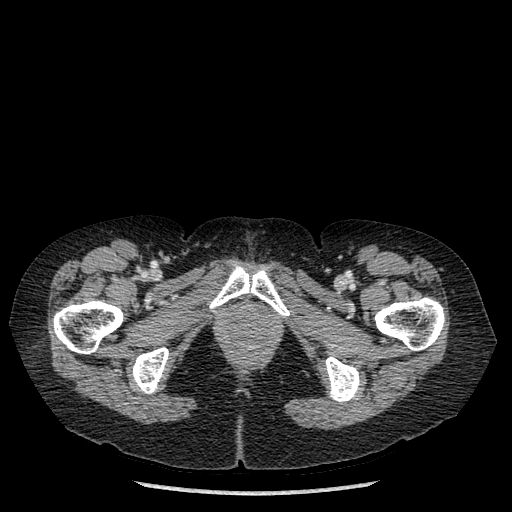 CT slice; Image size 512x512

<segmentation>
  <bone>53:299:123:353, 131:347:169:394, 325:356:360:402, 374:297:444:350, 209:264:289:317</bone>
</segmentation>